Slice 80 of 95; Field of view 314 mm wide, 2.50 mm slice spacing; Computed tomography 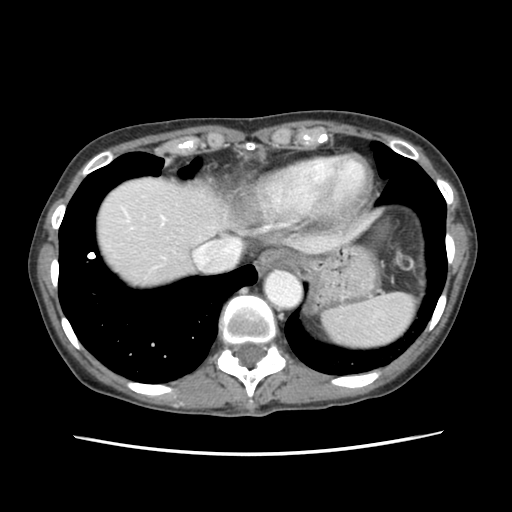 Spleen: bounding box <box>323,293,416,351</box>.